Computed tomography | Slice index 415 | Field of view 335 mm wide, 1.00 mm slice spacing

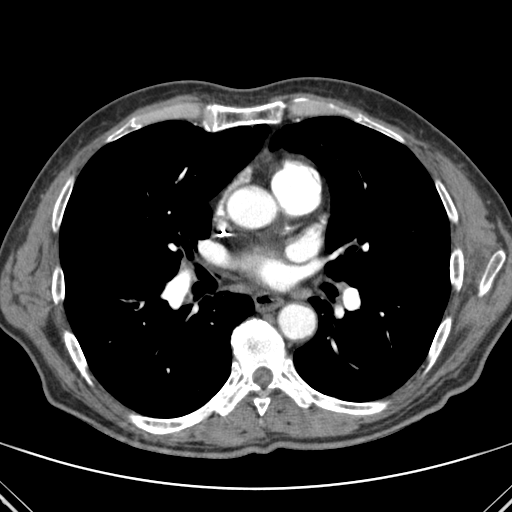 3 lung regions are located at rect(321, 283, 337, 301); rect(269, 116, 450, 401); rect(59, 120, 269, 417). 13 bone regions are bounded by rect(162, 277, 187, 308); rect(64, 331, 90, 383); rect(206, 101, 285, 130); rect(450, 249, 463, 290); rect(427, 318, 450, 369); rect(351, 114, 403, 141); rect(52, 268, 64, 303); rect(129, 318, 387, 434); rect(436, 181, 457, 221); rect(254, 397, 270, 415); rect(107, 118, 141, 141); rect(479, 251, 504, 296); rect(52, 179, 72, 230).